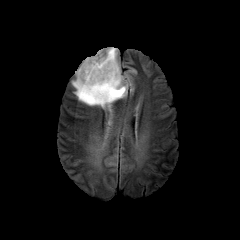
FLAIR MR.
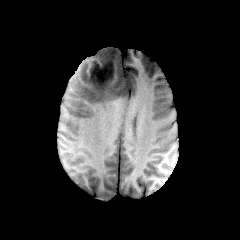
Same slice, T1-weighted MR image.
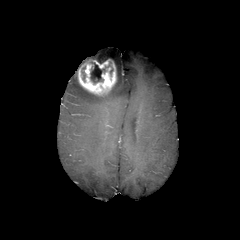
Same slice, post-contrast T1-weighted MR image.
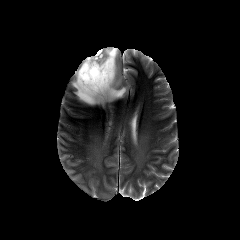
Same slice, T2-weighted magnetic resonance.
Brain
Edema — box=[72, 47, 129, 108].
Non-enhancing tumor core — box=[83, 58, 113, 82].
Enhancing tumor — box=[93, 59, 109, 68]; box=[78, 61, 116, 96].